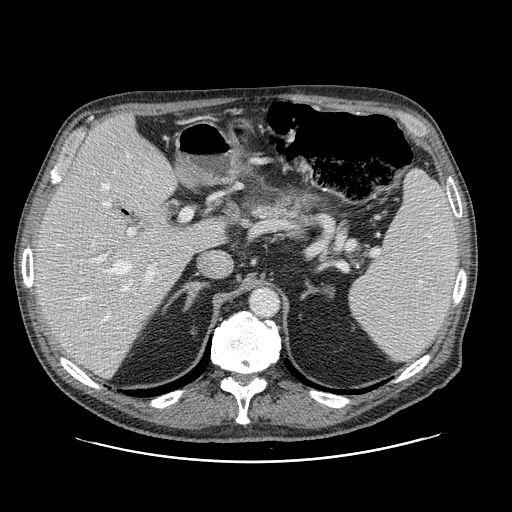 Computed tomography

{
  "pancreas": [
    "<box>251,198,304,217</box>"
  ]
}